FLAIR magnetic resonance.
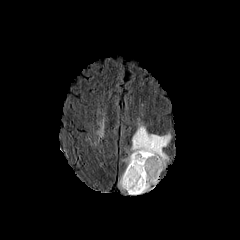
T1-weighted magnetic resonance.
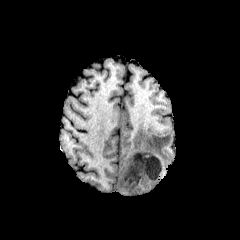
Post-contrast T1-weighted magnetic resonance.
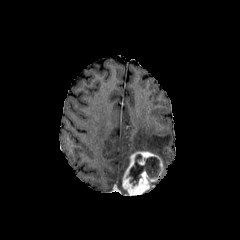
T2-weighted MR.
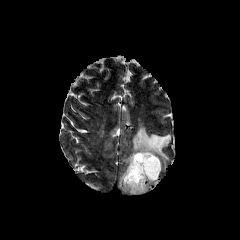
Head
Edema — x1=131 y1=119 x2=170 y2=169.
Non-enhancing tumor core — x1=126 y1=154 x2=161 y2=187.
Enhancing tumor — x1=122 y1=150 x2=162 y2=194.